Slice 35/109, MR image, 320x320 px 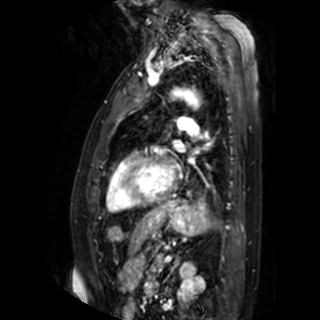
2 left atrium regions are located at 175,142,184,151; 166,165,174,178.